Abdomen; CT scan slice; 512x512 px
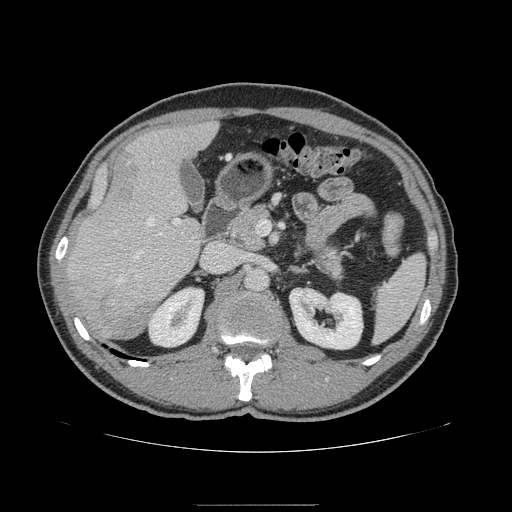
Pancreas at <box>231,206,270,251</box>, <box>314,243,342,278</box>.